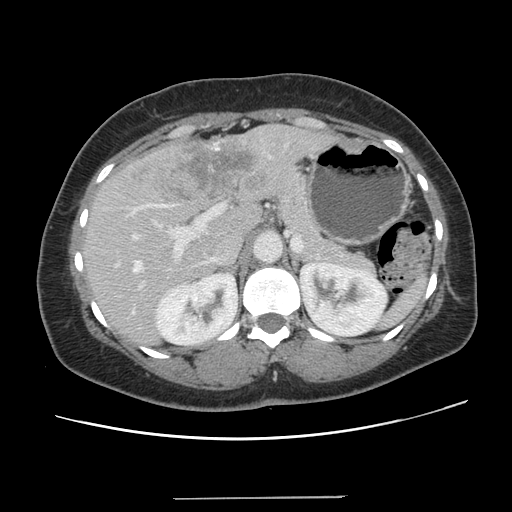
CT slice. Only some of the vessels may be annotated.
hepatic vessel: (129, 204, 167, 215), (154, 222, 161, 227), (133, 311, 134, 313), (132, 235, 137, 239), (171, 227, 195, 257), (140, 284, 143, 287), (134, 261, 141, 271), (196, 203, 224, 229), (116, 263, 118, 265), (171, 205, 173, 206) | liver tumor: (133, 138, 270, 203)